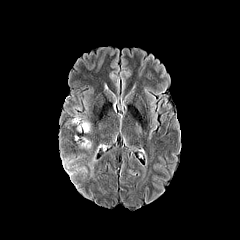
FLAIR magnetic resonance.
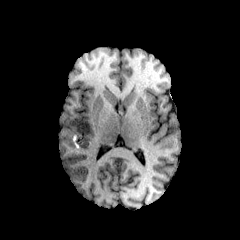
Same slice, T1-weighted MRI.
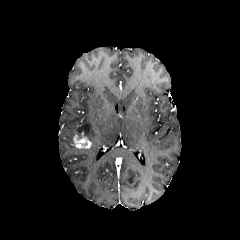
Post-contrast T1-weighted MRI.
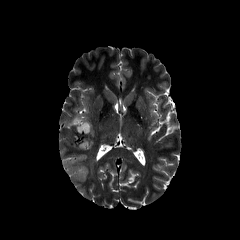
T2-weighted MR image.
240x240; Head
Segmented structures:
- enhancing tumor: bbox=[72, 134, 92, 150]
- edema: bbox=[88, 144, 102, 171]; bbox=[71, 107, 90, 133]